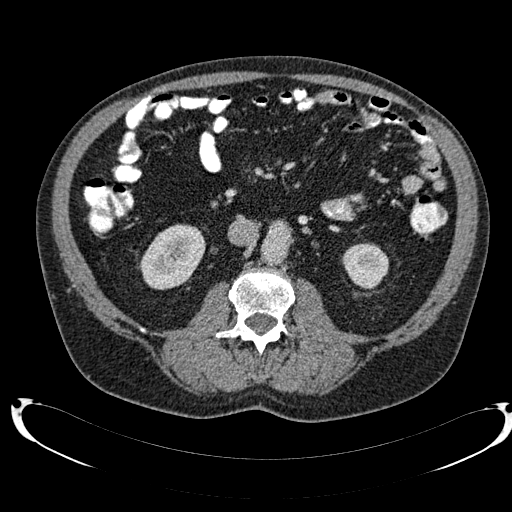
Computed tomography. Abdomen.
Kidney — <box>343,243,388,288</box>, <box>140,224,205,289</box>.